Image size 240x240. Head.
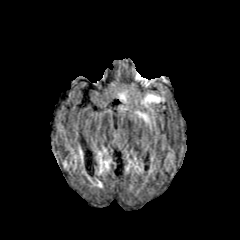
FLAIR MRI.
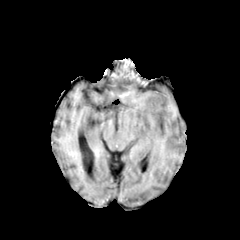
T1-weighted MR of the same slice.
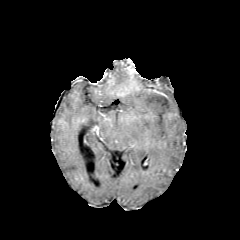
Post-contrast T1-weighted magnetic resonance.
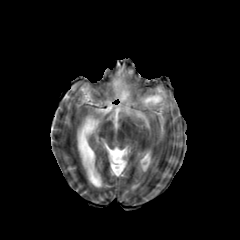
T2-weighted MR.
<segmentation>
  <edema>[x1=137, y1=111, x2=148, y2=121], [x1=141, y1=94, x2=160, y2=106]</edema>
</segmentation>